FLAIR MRI.
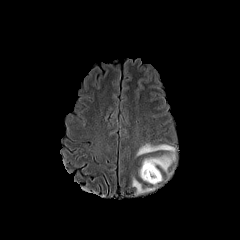
T1-weighted magnetic resonance.
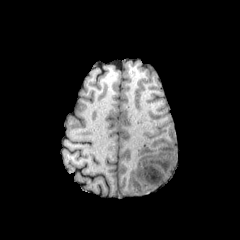
Post-contrast T1-weighted magnetic resonance.
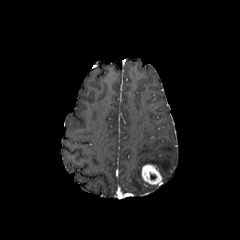
T2-weighted MR.
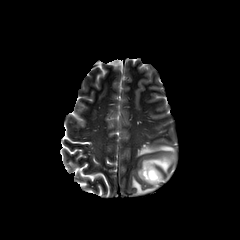
240x240 px
Enhancing tumor at (x1=140, y1=162, x2=161, y2=184).
Edema at (x1=137, y1=144, x2=174, y2=155), (x1=141, y1=153, x2=175, y2=174), (x1=132, y1=179, x2=154, y2=193).